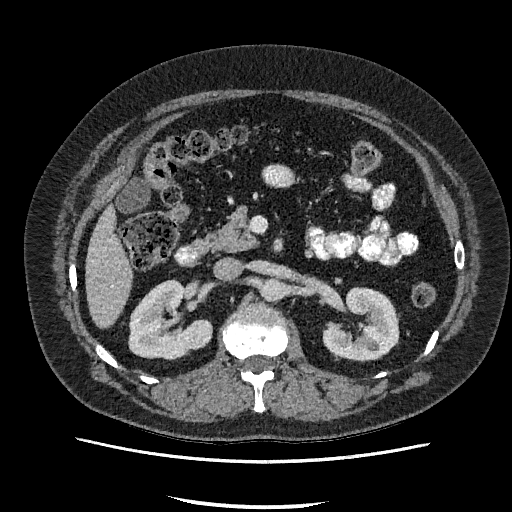 Liver. Image size 512x512. CT slice.
Segmented structures:
* liver: (x1=85, y1=205, x2=133, y2=327)
* kidney: (x1=130, y1=281, x2=210, y2=358), (x1=323, y1=288, x2=398, y2=359)